CT image, Field of view 432 mm wide, 0.70 mm slice spacing

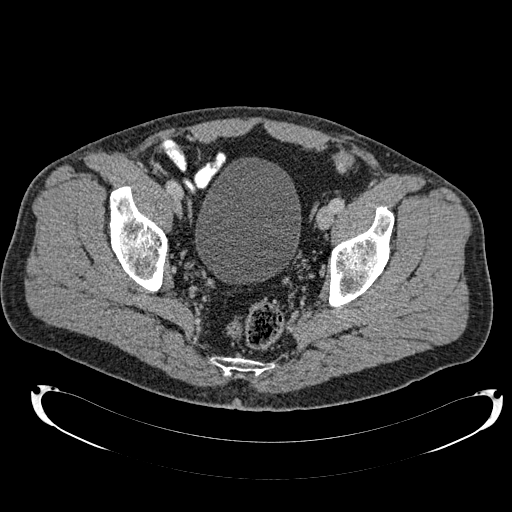
Urinary bladder — 195, 157, 301, 283.